FLAIR MR.
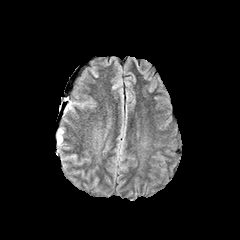
T1-weighted MR image.
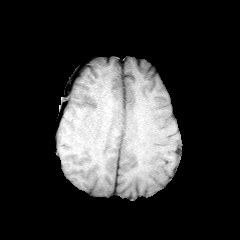
Post-contrast T1-weighted MR image.
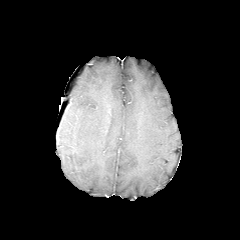
T2-weighted MRI.
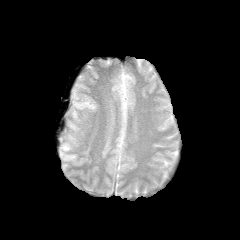
Edema: bounding box {"x1": 73, "y1": 100, "x2": 86, "y2": 106}.